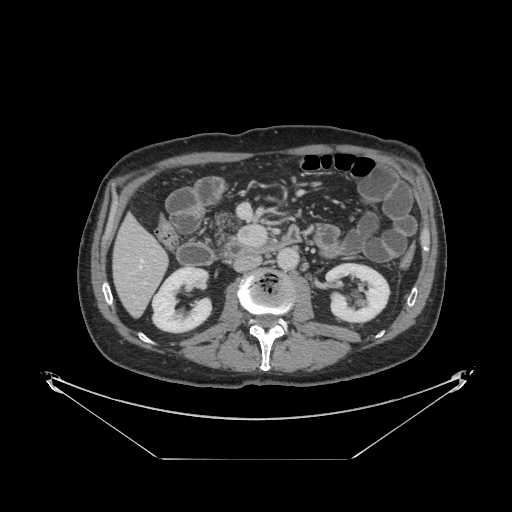 CT

The pancreatic tumor appears at x1=237 y1=224 x2=268 y2=247. The pancreas is located at x1=208 y1=210 x2=250 y2=251.